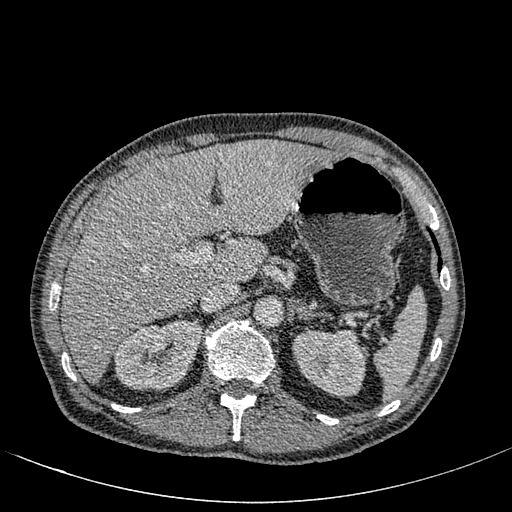
CT image. Abdomen. <segmentation>
  <liver>[61,138,339,382]</liver>
  <liver_lesion>[217,144,225,151], [88,247,98,259], [153,165,169,180]</liver_lesion>
  <kidney>[114,321,202,389], [293,330,364,395]</kidney>
</segmentation>